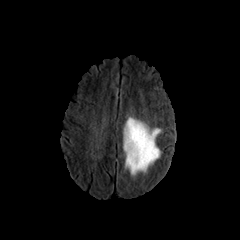
FLAIR MRI.
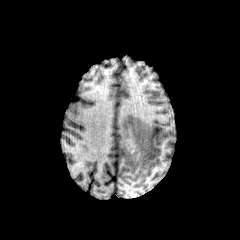
Same slice, T1-weighted magnetic resonance.
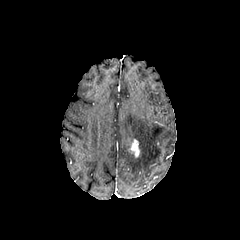
Post-contrast T1-weighted MR.
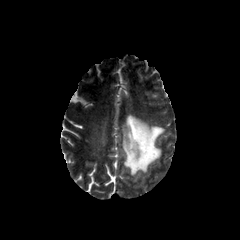
T2-weighted magnetic resonance.
The edema is located at 122, 115, 163, 180. The enhancing tumor is at 130, 141, 139, 157.